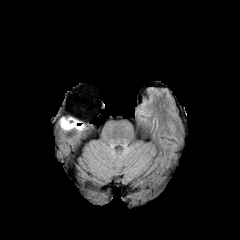
FLAIR MRI.
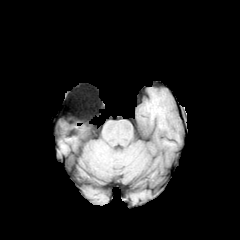
T1-weighted magnetic resonance.
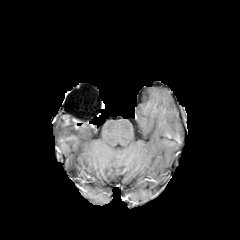
Same slice, post-contrast T1-weighted MRI.
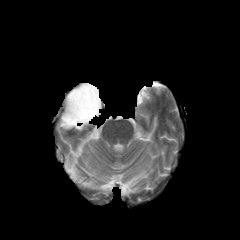
T2-weighted MRI of the same slice.
Findings:
• edema: x1=59 y1=118 x2=84 y2=130
• non-enhancing tumor core: x1=62 y1=116 x2=76 y2=125